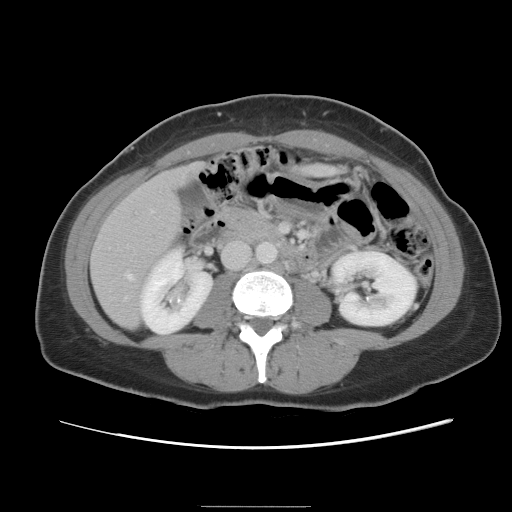
Image size 512x512 | CT slice | Liver
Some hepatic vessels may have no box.
Hepatic vessel at (124, 296, 125, 298), (125, 271, 131, 278).